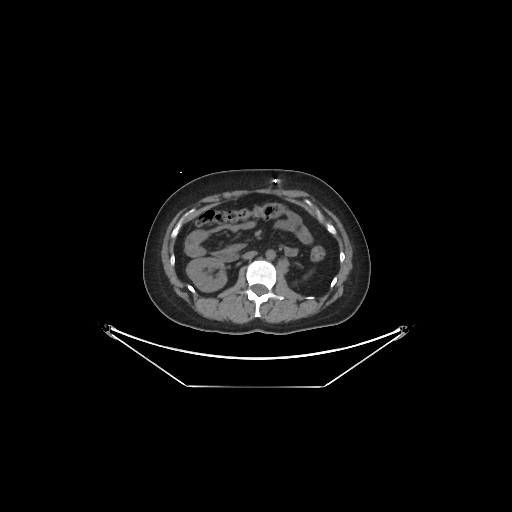
CT scan slice. Abdomen. 512x512.
Kidney: bbox=[186, 258, 226, 291].